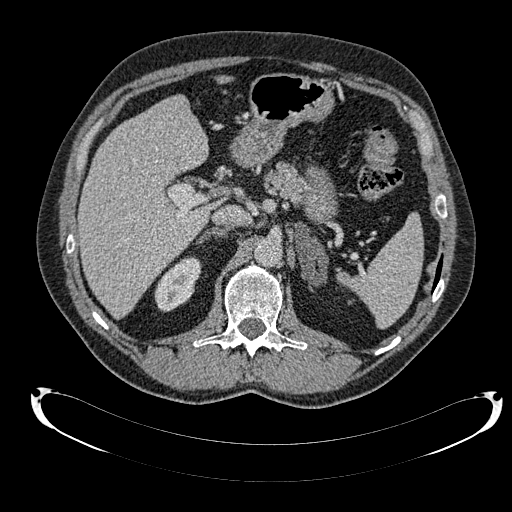 512x512 px, Liver, CT scan slice

Segmented structures:
• kidney: l=155, t=258, r=199, b=310
• liver: l=78, t=96, r=225, b=316; l=218, t=77, r=230, b=82